Slice 79/155; Field of view 240 mm wide, 1.00 mm slice spacing; 240x240; Head
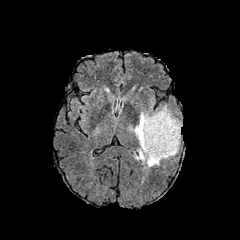
FLAIR MR.
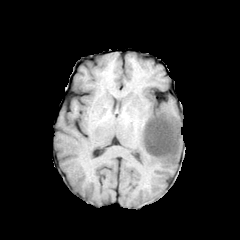
T1-weighted MR image.
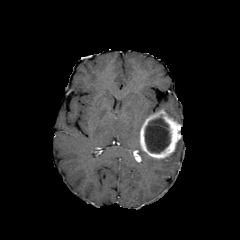
Same slice, post-contrast T1-weighted MR.
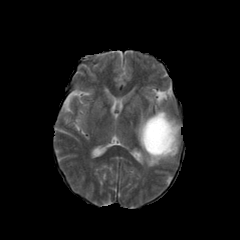
Same slice, T2-weighted MR image.
The enhancing tumor is located at <box>139,108,181,160</box>. The non-enhancing tumor core appears at <box>145,118,169,152</box>. The edema is located at <box>131,110,164,168</box>.